Slice 120 of 155. Field of view 240x240 mm.
FLAIR MRI.
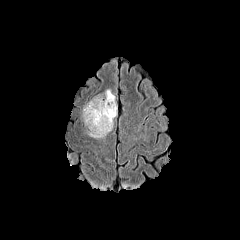
T1-weighted MR.
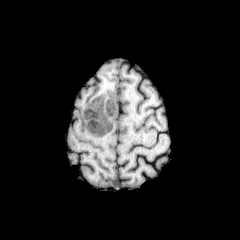
Post-contrast T1-weighted magnetic resonance.
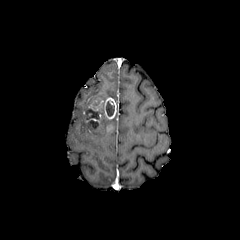
T2-weighted magnetic resonance.
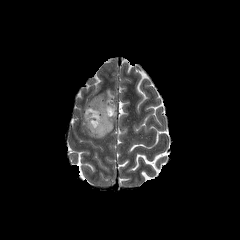
3 non-enhancing tumor core regions are bounded by bbox(106, 101, 114, 116); bbox(86, 100, 108, 128); bbox(92, 95, 102, 105). 2 edema regions appear at bbox(83, 107, 112, 137); bbox(105, 90, 114, 100). 2 enhancing tumor regions appear at bbox(90, 98, 103, 110); bbox(104, 97, 116, 119).